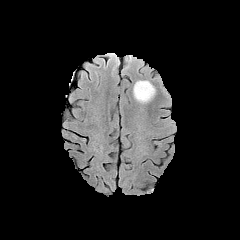
FLAIR MR.
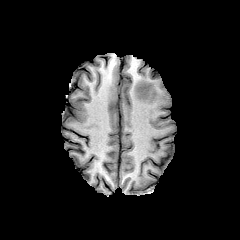
T1-weighted magnetic resonance of the same slice.
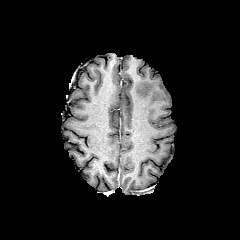
Same slice, post-contrast T1-weighted MR image.
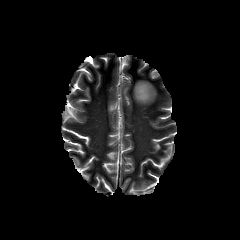
T2-weighted MR.
Brain.
The edema is at (133, 80, 155, 103).